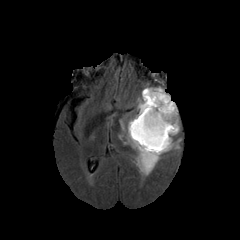
FLAIR MR image.
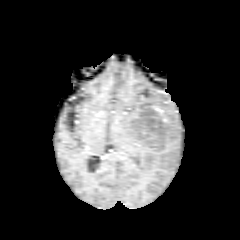
Same slice, T1-weighted MR image.
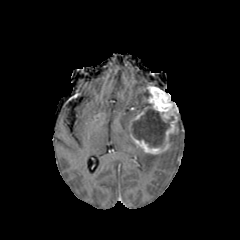
Post-contrast T1-weighted magnetic resonance of the same slice.
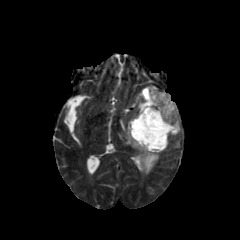
T2-weighted magnetic resonance of the same slice.
Brain
edema:
  - left=126, top=120, right=136, bottom=148
  - left=136, top=90, right=143, bottom=113
  - left=163, top=135, right=180, bottom=152
  - left=136, top=148, right=162, bottom=175
enhancing_tumor:
  - left=129, top=86, right=178, bottom=154
non-enhancing_tumor_core:
  - left=131, top=102, right=173, bottom=147